Slice 90/164; CT image; Field of view 404x404 mm 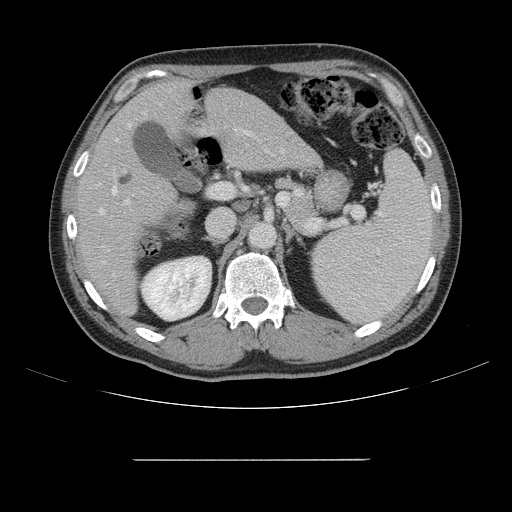 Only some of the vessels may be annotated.
hepatic vessel: [x1=280, y1=147, x2=284, y2=151], [x1=245, y1=131, x2=254, y2=136], [x1=99, y1=209, x2=103, y2=213], [x1=265, y1=148, x2=271, y2=154], [x1=102, y1=262, x2=104, y2=263], [x1=112, y1=186, x2=116, y2=193], [x1=234, y1=128, x2=236, y2=130], [x1=124, y1=200, x2=129, y2=203]